Abdomen | CT slice 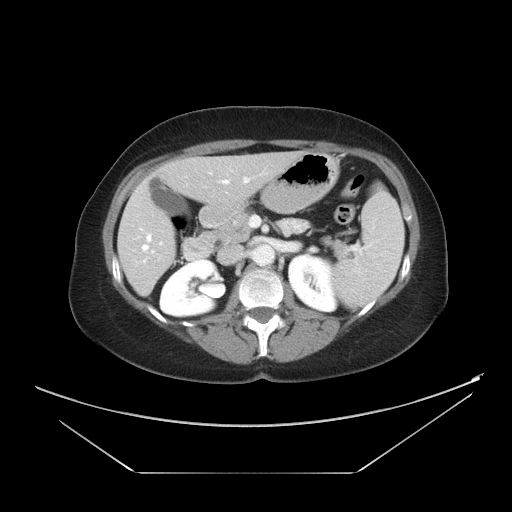
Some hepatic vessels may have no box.
hepatic_vessel:
  - x1=147, y1=234, x2=150, y2=241
  - x1=213, y1=268, x2=216, y2=275
  - x1=142, y1=244, x2=148, y2=250
  - x1=151, y1=251, x2=153, y2=252
  - x1=159, y1=242, x2=162, y2=244
  - x1=140, y1=228, x2=141, y2=229
  - x1=144, y1=260, x2=145, y2=261
  - x1=222, y1=180, x2=228, y2=183
  - x1=243, y1=177, x2=248, y2=182